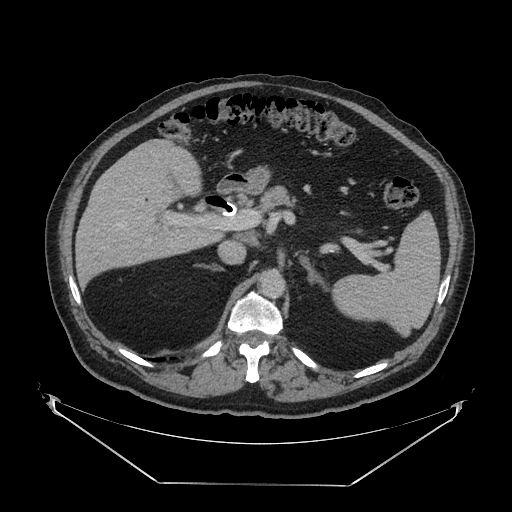 CT; 512x512
Segmented structures:
* pancreas: box=[262, 187, 291, 207]